Slice 46 of 100; Computed tomography 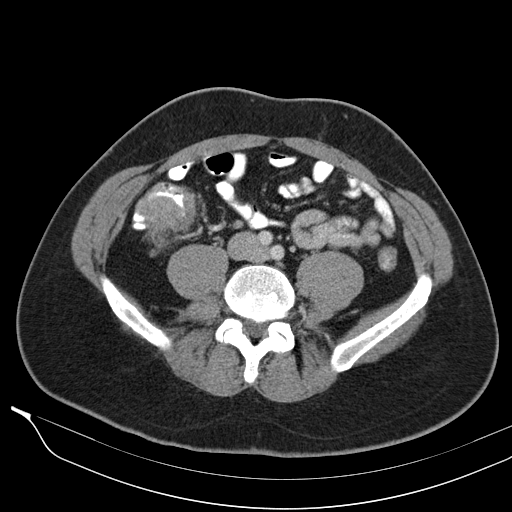 Colon tumor — (136, 190, 194, 234).